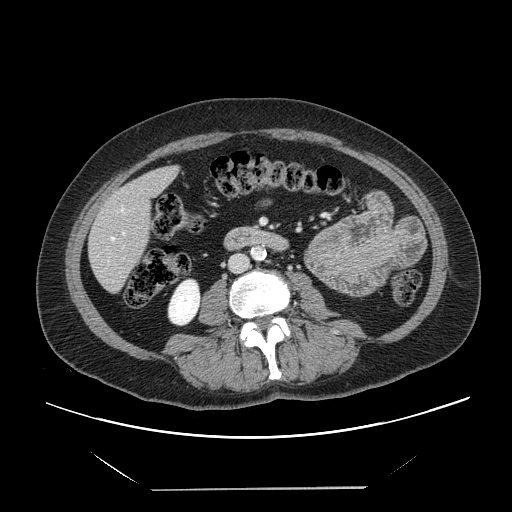

CT slice, Liver
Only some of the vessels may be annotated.
hepatic_vessel:
  - x1=122 y1=230 x2=124 y2=235
  - x1=117 y1=205 x2=125 y2=214
  - x1=109 y1=236 x2=115 y2=241